Abdomen; Field of view 384x384 mm; CT
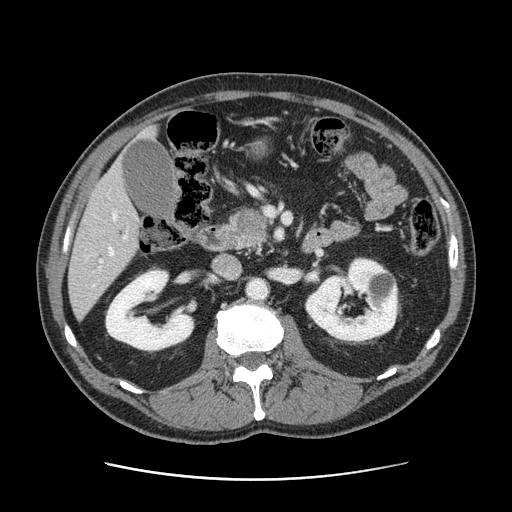
Findings:
• pancreas: region(227, 209, 268, 249)
• pancreatic tumor: region(234, 210, 265, 236)